Brain. Slice 86/155.
FLAIR MR.
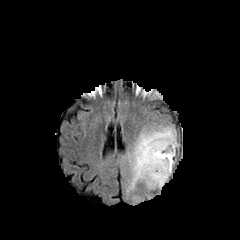
T1-weighted MR.
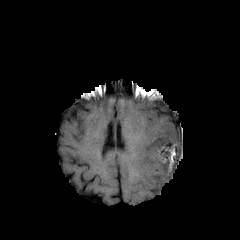
Post-contrast T1-weighted MR.
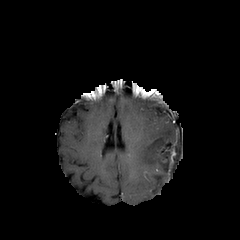
T2-weighted magnetic resonance.
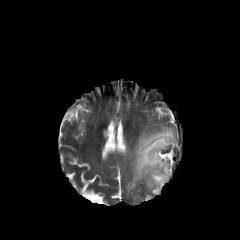
Edema — x1=126 y1=122 x2=178 y2=199.